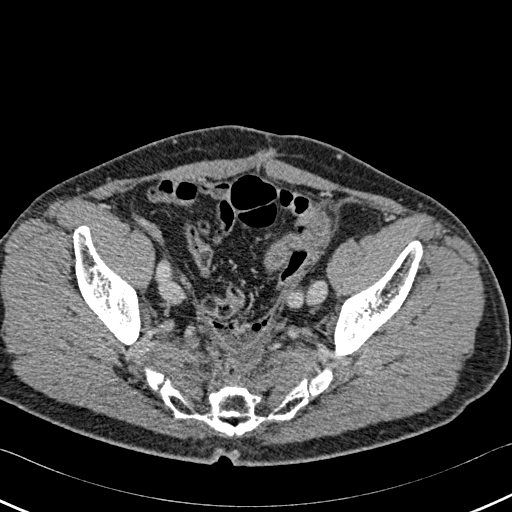 Computed tomography
bone:
  - bbox=[333, 241, 422, 359]
  - bbox=[146, 370, 331, 435]
  - bbox=[73, 226, 141, 349]